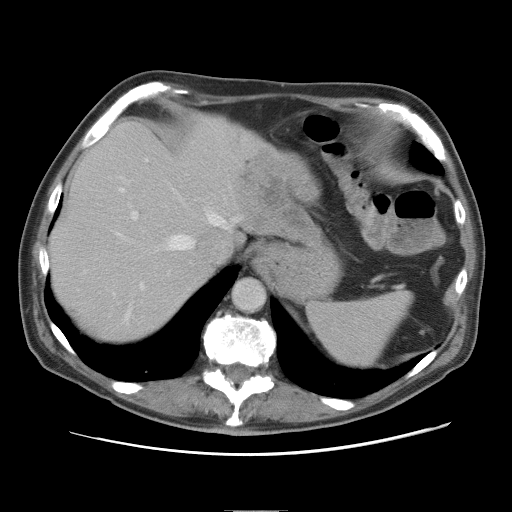 Liver; CT scan slice

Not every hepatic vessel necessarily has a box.
9 hepatic vessel regions appear at box=[125, 309, 131, 322]; box=[145, 159, 147, 160]; box=[234, 216, 241, 222]; box=[141, 284, 143, 288]; box=[208, 213, 230, 228]; box=[120, 188, 124, 191]; box=[170, 235, 194, 249]; box=[132, 212, 138, 218]; box=[119, 234, 123, 237]. The liver tumor is located at box=[239, 152, 303, 229].